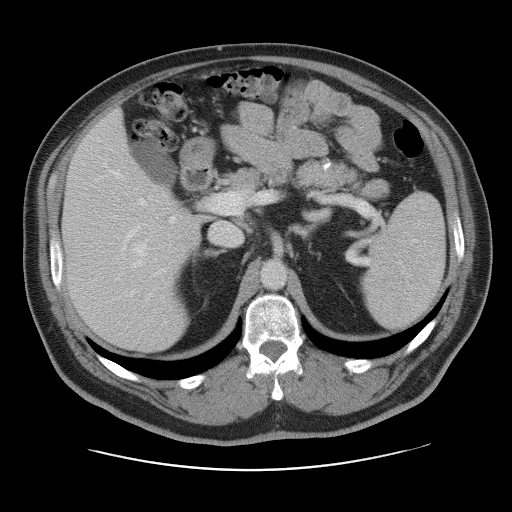

Liver. CT.

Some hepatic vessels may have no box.
10 hepatic vessel regions are bounded by rect(160, 230, 162, 231); rect(168, 215, 175, 223); rect(109, 170, 121, 177); rect(122, 223, 146, 249); rect(128, 244, 145, 267); rect(154, 269, 163, 274); rect(212, 225, 241, 243); rect(207, 192, 244, 213); rect(253, 192, 272, 202); rect(138, 198, 146, 206).